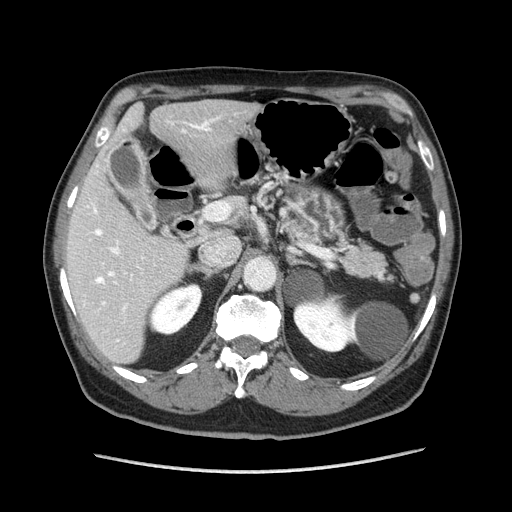

CT image | 512x512

pancreas:
  - bbox(333, 237, 391, 281)
  - bbox(288, 215, 321, 242)